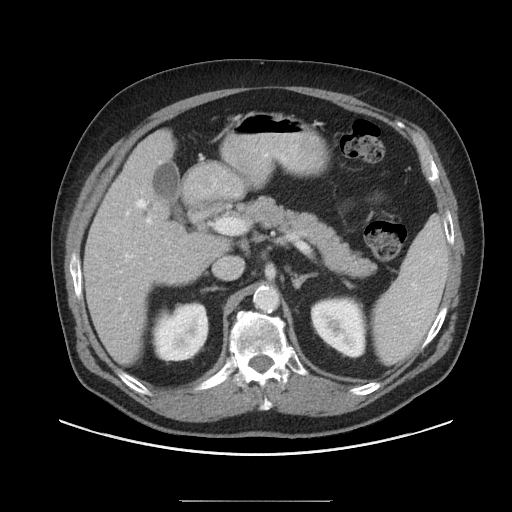 CT image, Abdomen

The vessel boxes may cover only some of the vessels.
{
  "hepatic_vessel": [
    "125, 254, 133, 257",
    "126, 212, 128, 214",
    "147, 218, 151, 222",
    "137, 200, 145, 207"
  ]
}